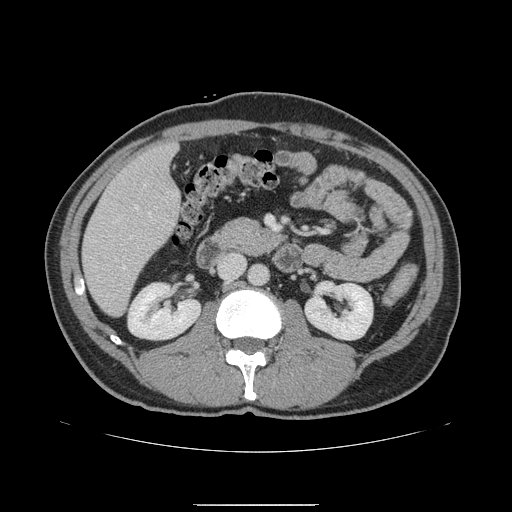
CT image; Abdomen
The pancreas appears at x1=215 y1=218 x2=285 y2=256.